Abdomen, Field of view 330x330 mm, CT slice

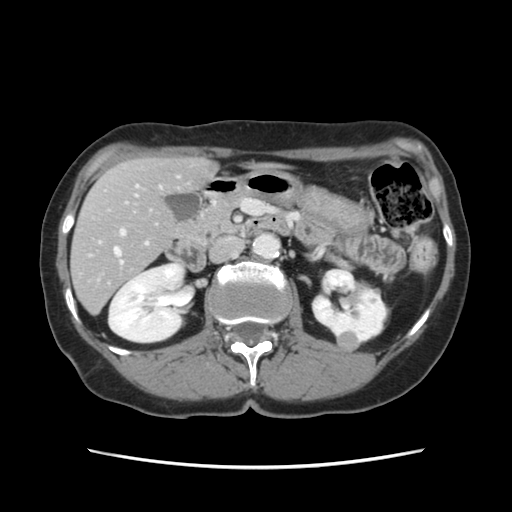
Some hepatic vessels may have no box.
5 hepatic vessel regions are located at [99,242,100,243], [120,230,125,235], [135,185,137,187], [146,242,147,244], [114,248,120,255].